Slice 335/751, CT image

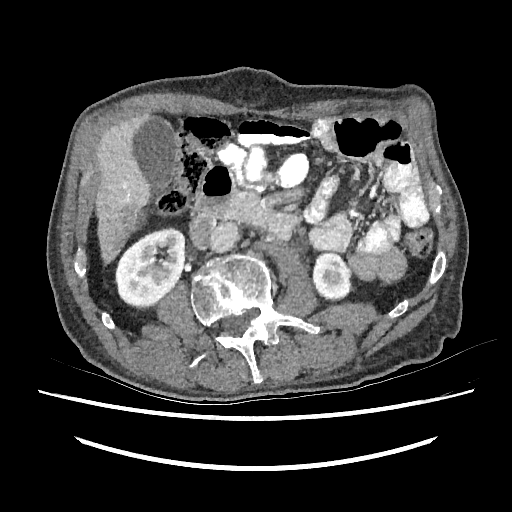
The hepatic lesion lies within 112:203:138:249. The liver lies within 96:112:150:262. 2 kidney regions appear at 116:230:184:305, 313:253:349:298.